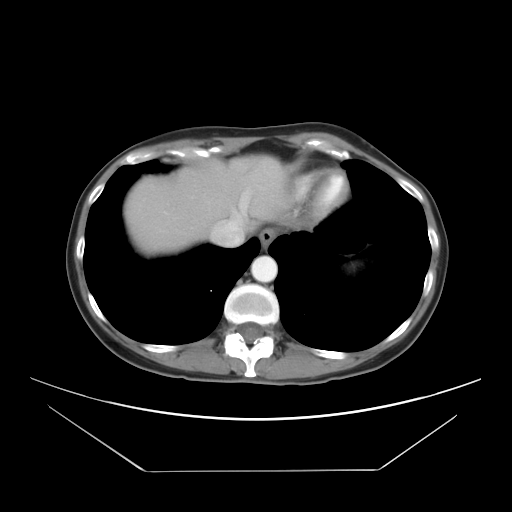
CT slice | Abdomen
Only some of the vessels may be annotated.
<segmentation>
  <hepatic_vessel>rect(255, 163, 270, 174); rect(232, 187, 250, 215)</hepatic_vessel>
</segmentation>